CT scan slice | Field of view 400x400 mm

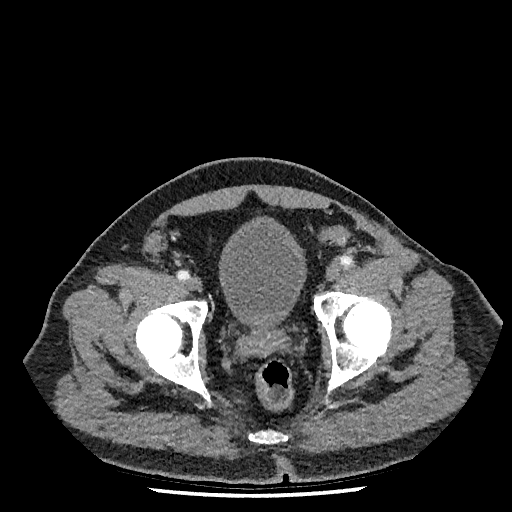
<segmentation>
  <urinary_bladder>(218,219,307,324)</urinary_bladder>
</segmentation>